Slice index 58; 240x240 px
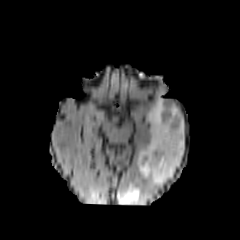
FLAIR MR image.
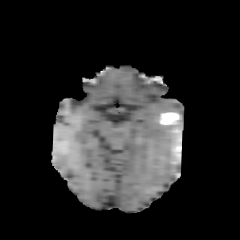
Same slice, T1-weighted MRI.
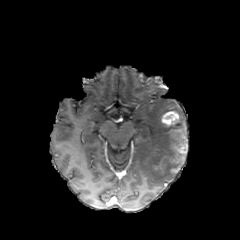
Post-contrast T1-weighted magnetic resonance.
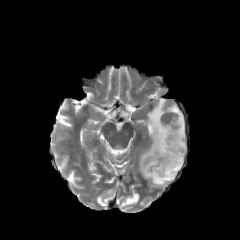
Same slice, T2-weighted magnetic resonance.
2 non-enhancing tumor core regions are located at (x1=169, y1=120, x2=184, y2=147), (x1=171, y1=148, x2=182, y2=164). 2 edema regions are bounded by (x1=136, y1=92, x2=187, y2=185), (x1=122, y1=193, x2=139, y2=204). The enhancing tumor lies within (x1=162, y1=111, x2=180, y2=125).